FLAIR magnetic resonance.
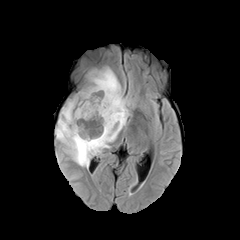
T1-weighted MR image.
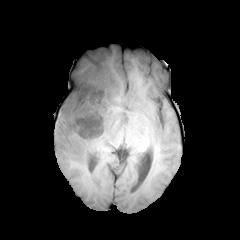
Post-contrast T1-weighted MR.
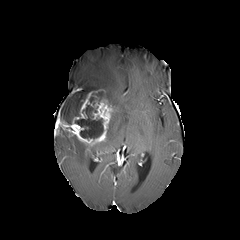
T2-weighted MR image.
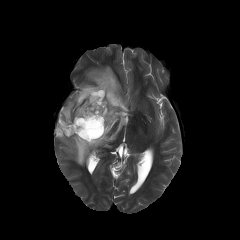
Image size 240x240 | Brain
non-enhancing tumor core: 97 88 114 109, 67 105 103 138, 76 87 97 116 | edema: 60 91 81 121, 56 67 130 168 | enhancing tumor: 55 91 111 143